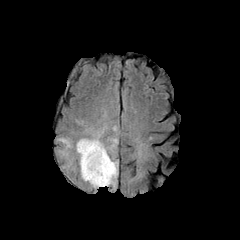
FLAIR MR.
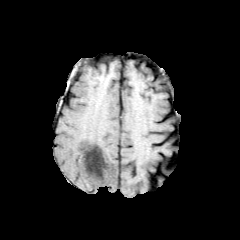
T1-weighted MRI.
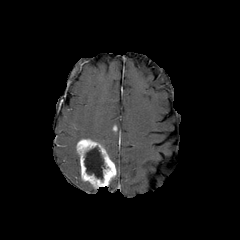
Post-contrast T1-weighted MR.
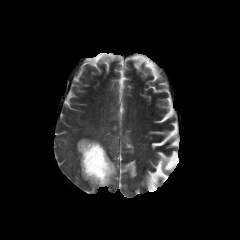
T2-weighted magnetic resonance of the same slice.
Brain, Image size 240x240
Enhancing tumor: region(77, 139, 116, 187).
Edema: region(55, 107, 120, 190).
Non-enhancing tumor core: region(84, 146, 106, 181).